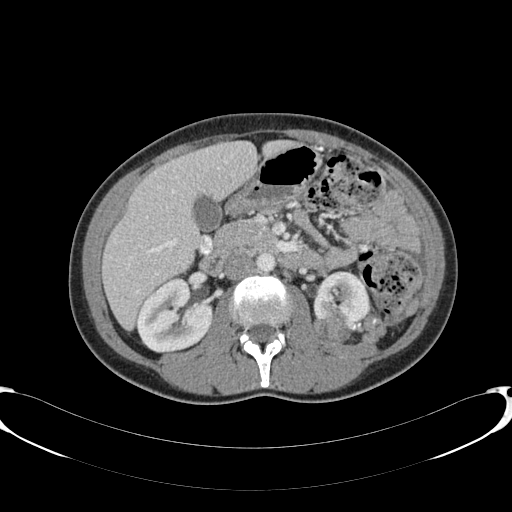
CT scan slice

<segmentation>
  <kidney>x1=312, y1=272, x2=368, y2=343; x1=138, y1=280, x2=211, y2=351</kidney>
  <liver>x1=263, y1=141, x2=298, y2=157; x1=103, y1=142, x2=256, y2=328</liver>
</segmentation>